Head
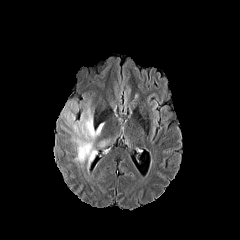
FLAIR MR image.
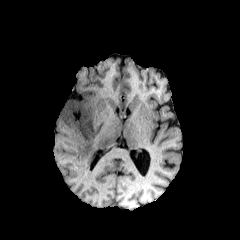
T1-weighted MR image of the same slice.
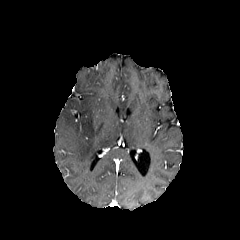
Post-contrast T1-weighted magnetic resonance.
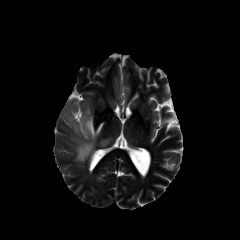
Same slice, T2-weighted MRI.
The edema appears at 72,114,104,170.